Abdomen; CT scan slice; Slice 43 of 55
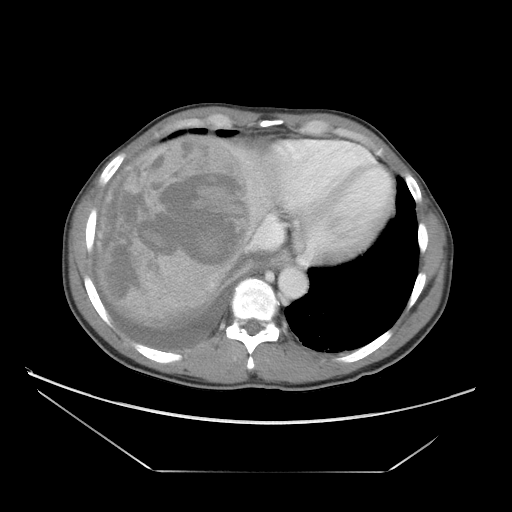 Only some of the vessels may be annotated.
liver_tumor:
  - bbox=[97, 137, 255, 319]